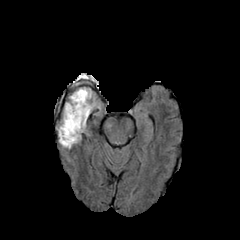
FLAIR magnetic resonance.
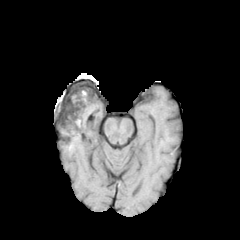
T1-weighted MR image.
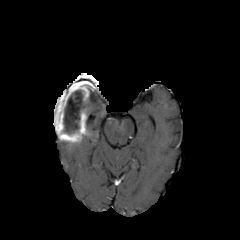
Post-contrast T1-weighted magnetic resonance.
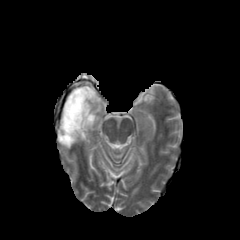
Same slice, T2-weighted magnetic resonance.
Brain
Findings:
- non-enhancing tumor core: (61, 102, 82, 140)
- edema: (56, 121, 64, 134), (63, 86, 95, 146)